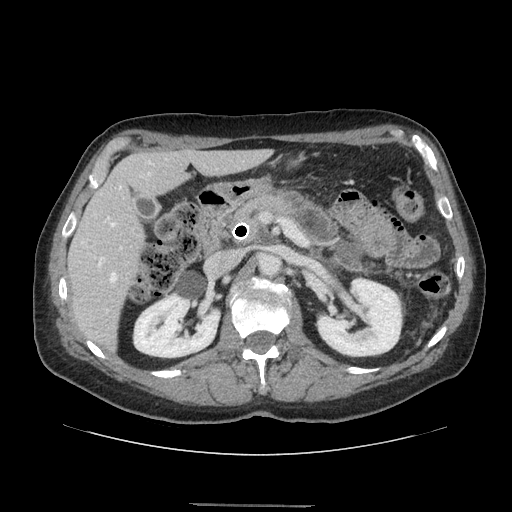
CT image
{
  "pancreas": [
    "rect(232, 194, 292, 235)"
  ]
}